Slice 41 of 59, CT scan slice

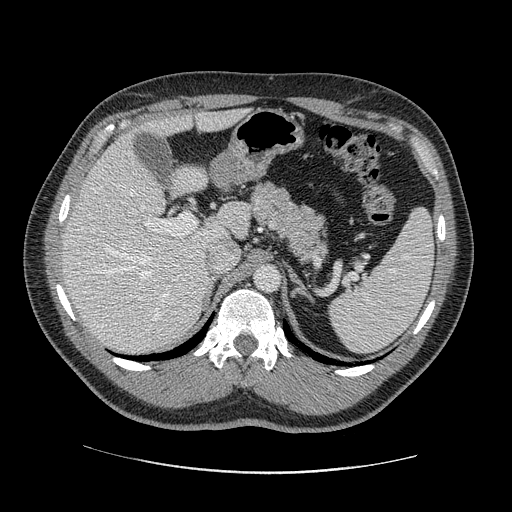

pancreas:
  - [x1=248, y1=181, x2=330, y2=264]